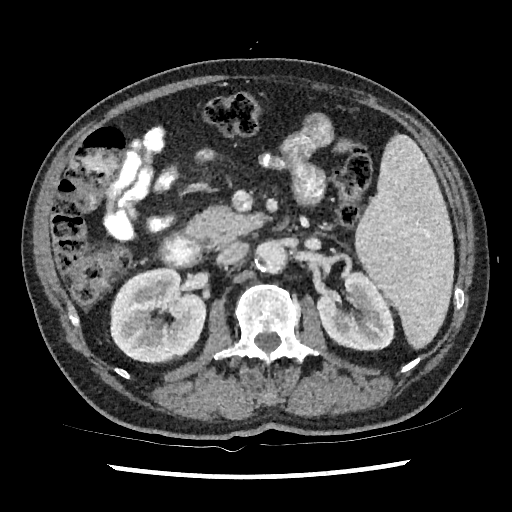

Computed tomography | 512x512
{
  "kidney": [
    "box(317, 261, 393, 349)",
    "box(111, 268, 205, 362)"
  ]
}